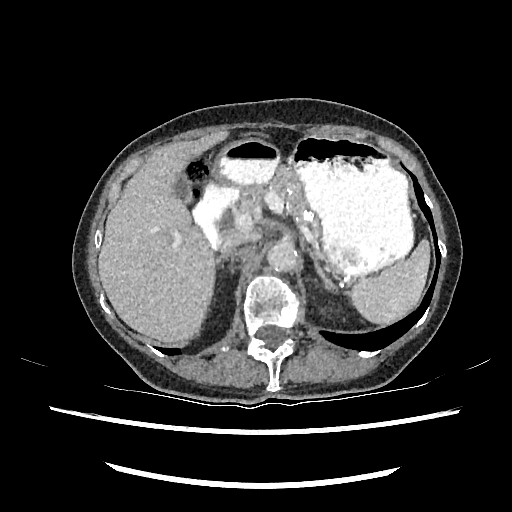 CT scan slice.

liver:
  - l=99, t=131, r=226, b=341